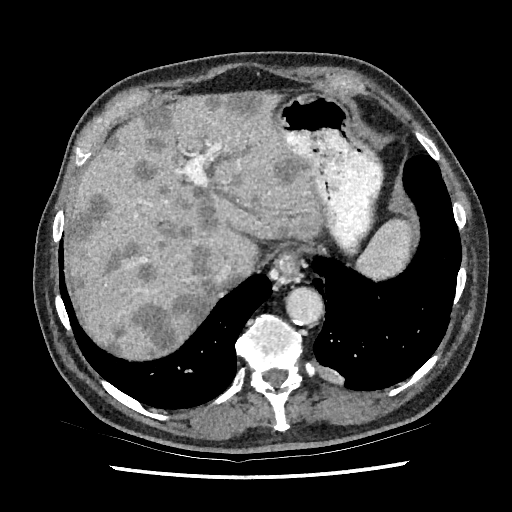
CT slice.
Liver — 68,93,326,357.
Most prominent 15 of 16 liver lesion regions — 105,328,125,354; 298,219,310,231; 133,160,162,182; 138,266,155,281; 150,185,224,247; 70,193,113,265; 130,246,226,356; 103,239,143,274; 207,93,263,114; 71,271,88,293; 106,135,120,152; 265,151,308,187; 250,191,260,207; 276,225,291,236; 143,109,175,151.